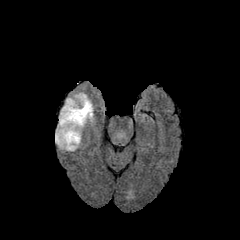
FLAIR MR.
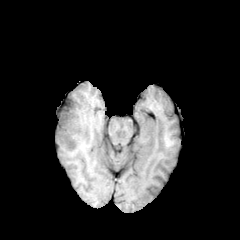
T1-weighted MR image.
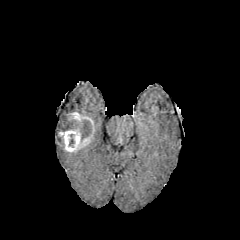
Same slice, post-contrast T1-weighted MR.
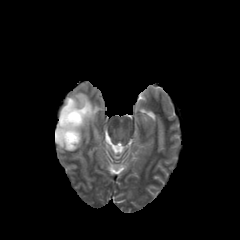
T2-weighted MR.
Image size 240x240
<segmentation>
  <edema><bbox>61, 91, 95, 124</bbox></edema>
  <non-enhancing_tumor_core><bbox>69, 134, 74, 146</bbox>, <bbox>61, 99, 83, 115</bbox>, <bbox>55, 115, 91, 139</bbox></non-enhancing_tumor_core>
  <enhancing_tumor><bbox>55, 111, 94, 152</bbox></enhancing_tumor>
</segmentation>